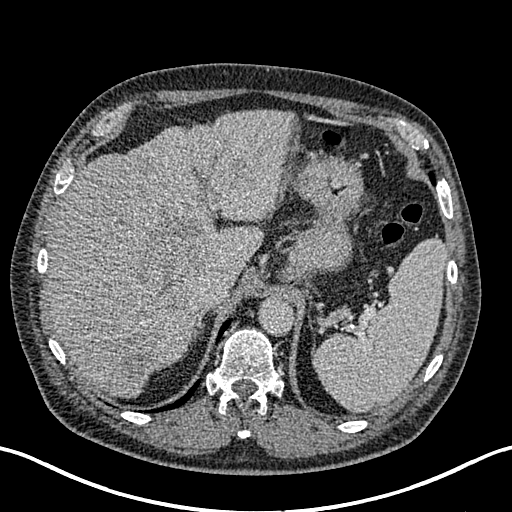 CT.

<segmentation>
  <hepatic_lesion>(left=119, top=332, right=162, bottom=381), (left=132, top=215, right=211, bottom=311), (left=226, top=150, right=263, bottom=188), (left=196, top=184, right=216, bottom=202)</hepatic_lesion>
  <liver>(left=48, top=110, right=295, bottom=398)</liver>
</segmentation>